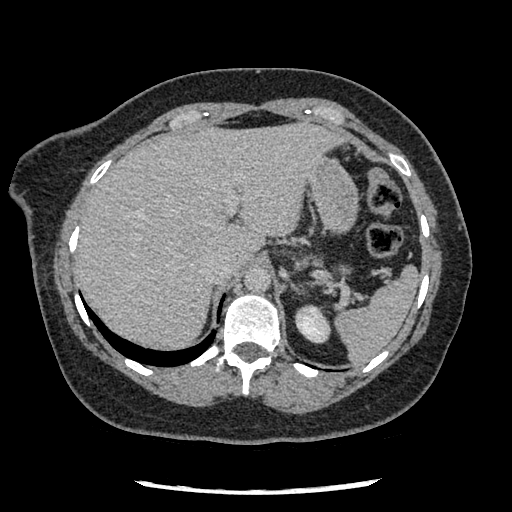
512x512. CT slice. The pancreas is bounded by (left=300, top=255, right=322, bottom=264). The pancreatic tumor is located at (left=339, top=265, right=352, bottom=275).